FLAIR MRI.
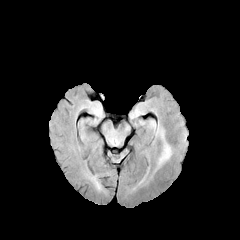
T1-weighted MR.
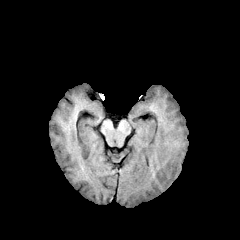
Post-contrast T1-weighted MR image.
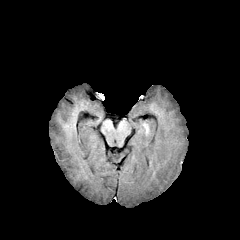
T2-weighted MR image.
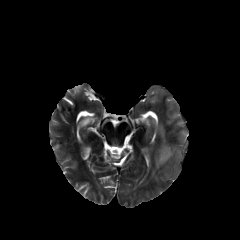
Brain
Edema at (left=148, top=120, right=171, bottom=164).